FLAIR MR image.
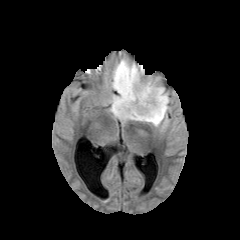
T1-weighted MRI.
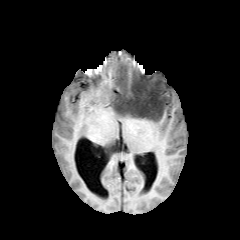
Post-contrast T1-weighted MR image.
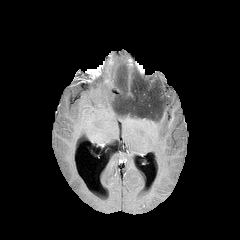
T2-weighted magnetic resonance.
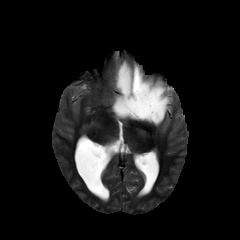
Brain, Image size 240x240
Non-enhancing tumor core — [x1=113, y1=65, x2=167, y2=121].
Edema — [x1=109, y1=57, x2=171, y2=128].